FLAIR MRI.
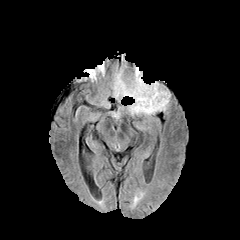
T1-weighted MR.
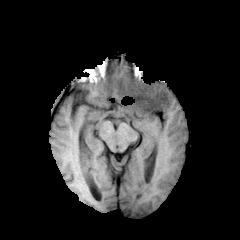
Post-contrast T1-weighted MRI.
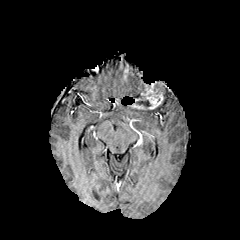
T2-weighted MR image.
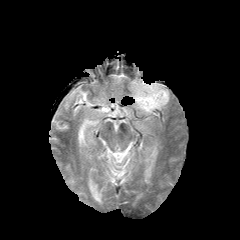
Head
<segmentation>
  <non-enhancing_tumor_core>[136,100,150,106]</non-enhancing_tumor_core>
  <enhancing_tumor>[135,82,164,109]</enhancing_tumor>
  <edema>[130,85,169,114], [112,69,144,97]</edema>
</segmentation>